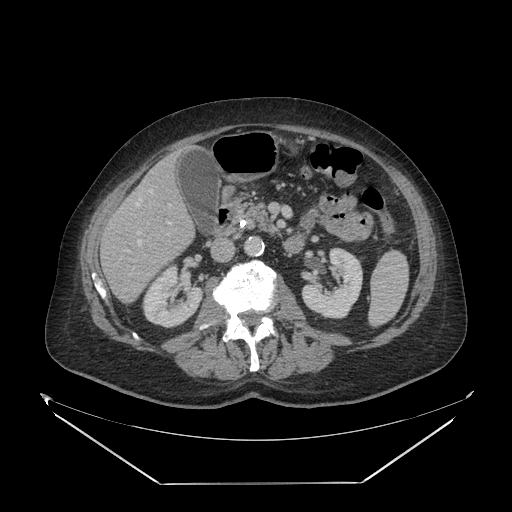 Abdomen. CT scan slice.

Findings:
* pancreas: 244,202,275,233